CT slice; Liver
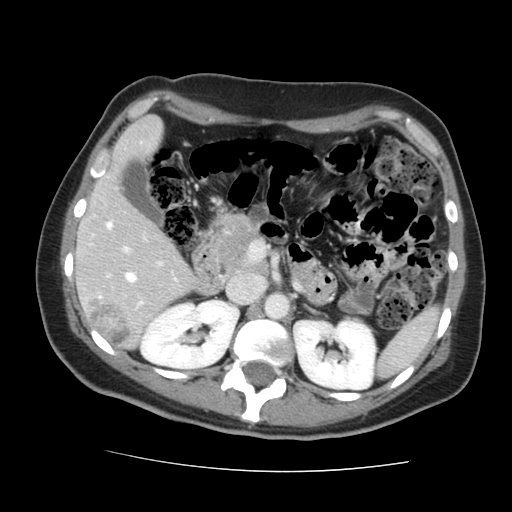
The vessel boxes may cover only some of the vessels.
Liver tumor: bounding box (89,299,131,345).
Hepatic vessel: bounding box (137,303,141,305), (106,223,111,228), (158,263,160,264), (99,296,100,297), (126,273,134,282), (123,248,128,251).